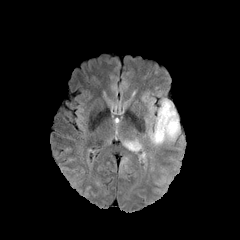
FLAIR magnetic resonance.
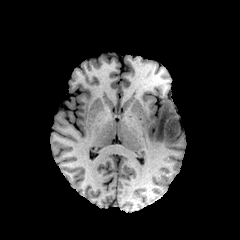
Same slice, T1-weighted MR.
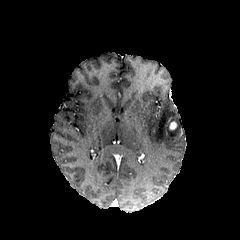
Same slice, post-contrast T1-weighted magnetic resonance.
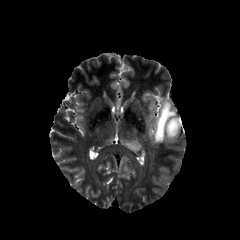
Same slice, T2-weighted MR image.
240x240
edema: rect(121, 138, 142, 151); rect(148, 99, 179, 145) | enhancing tumor: rect(169, 121, 177, 130)